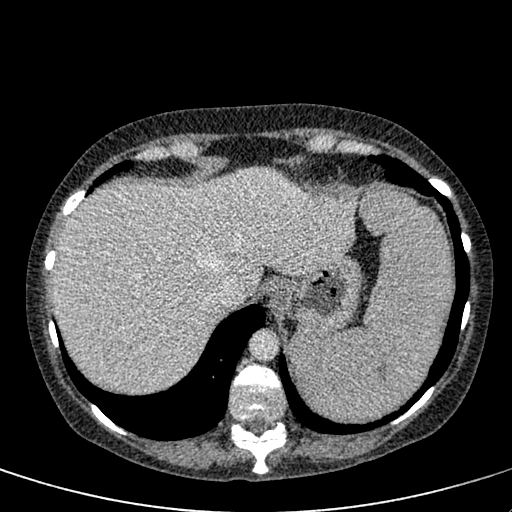
Computed tomography. Image size 512x512. liver:
  - bbox(56, 169, 360, 392)